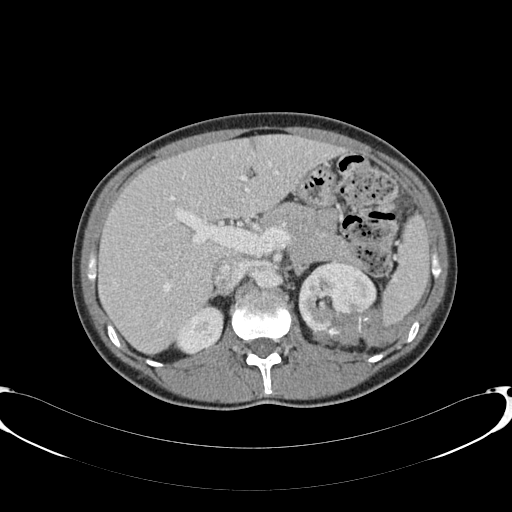 CT slice
{
  "liver": [
    "98,136,342,353"
  ],
  "kidney": [
    "178,308,221,352",
    "299,262,375,344"
  ]
}